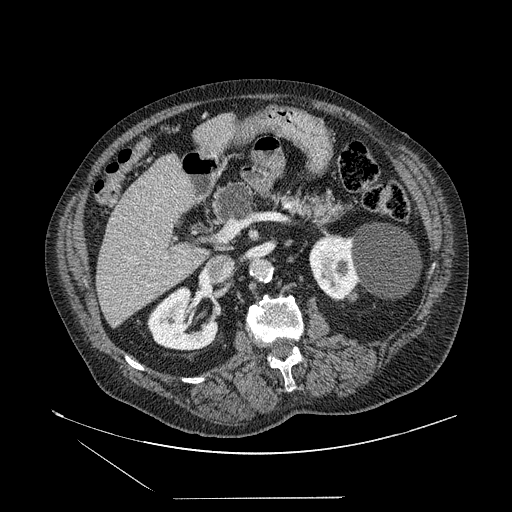
Image size 512x512. Computed tomography.

Segmented structures:
• pancreas: 211,185,355,228
• pancreatic tumor: 217,182,253,220